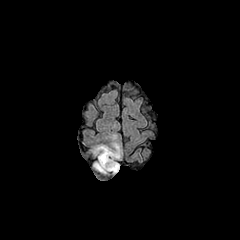
FLAIR magnetic resonance.
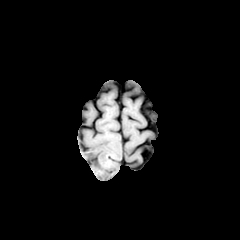
T1-weighted MR.
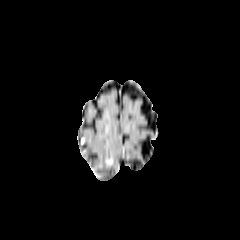
Post-contrast T1-weighted MRI.
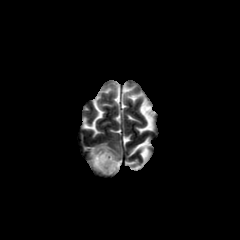
T2-weighted MRI.
edema: l=92, t=137, r=122, b=175 | non-enhancing tumor core: l=104, t=156, r=114, b=168